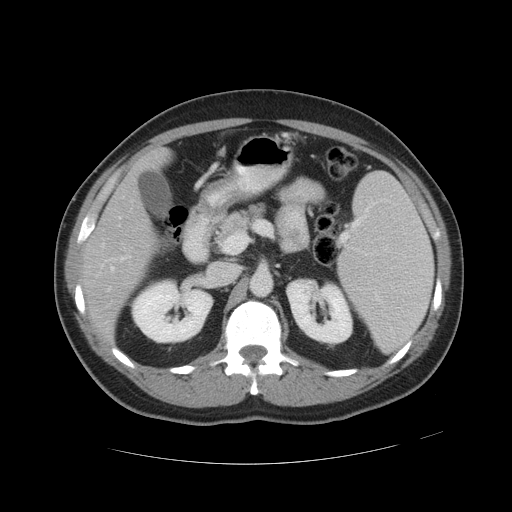

CT scan slice. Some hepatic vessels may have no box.
hepatic_vessel:
  - {"x1": 131, "y1": 200, "x2": 133, "y2": 202}
  - {"x1": 110, "y1": 266, "x2": 113, "y2": 270}
  - {"x1": 120, "y1": 255, "x2": 130, "y2": 259}
  - {"x1": 118, "y1": 224, "x2": 120, "y2": 226}
  - {"x1": 108, "y1": 287, "x2": 110, "y2": 290}